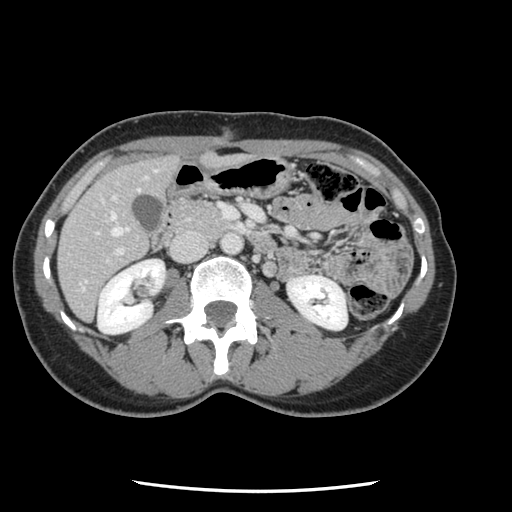

CT scan slice. 512x512. Abdomen. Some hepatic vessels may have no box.
hepatic vessel: {"x1": 112, "y1": 227, "x2": 127, "y2": 235}, {"x1": 112, "y1": 196, "x2": 115, "y2": 198}, {"x1": 116, "y1": 248, "x2": 121, "y2": 253}, {"x1": 110, "y1": 212, "x2": 114, "y2": 218}